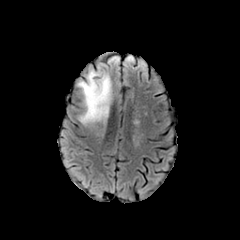
FLAIR magnetic resonance.
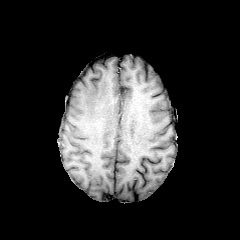
T1-weighted MRI.
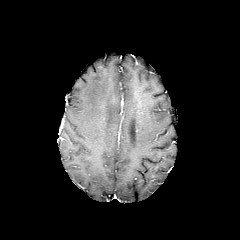
Post-contrast T1-weighted magnetic resonance.
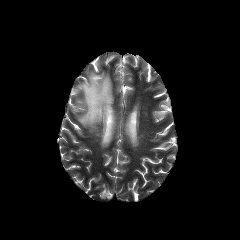
Same slice, T2-weighted MR image.
Brain.
Edema = <bbox>77, 67, 112, 126</bbox>.